Computed tomography 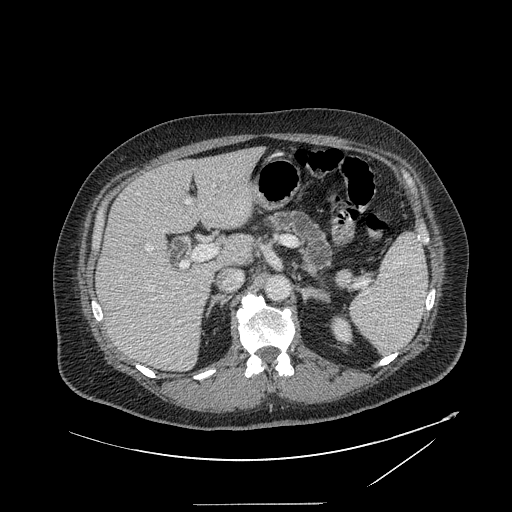

<segmentation>
  <pancreas>box=[264, 212, 331, 276]</pancreas>
</segmentation>